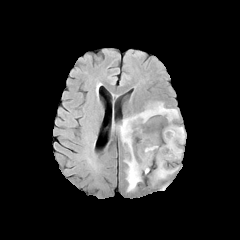
FLAIR magnetic resonance.
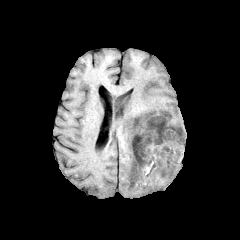
T1-weighted MR of the same slice.
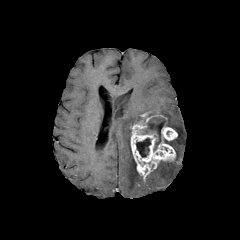
Post-contrast T1-weighted MRI.
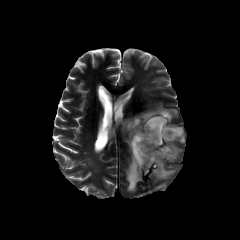
Same slice, T2-weighted MR.
<segmentation>
  <enhancing_tumor>x1=161, y1=127, x2=177, y2=140; x1=131, y1=122, x2=175, y2=175</enhancing_tumor>
  <edema>x1=118, y1=102, x2=185, y2=191; x1=154, y1=161, x2=178, y2=179</edema>
  <non-enhancing_tumor_core>x1=134, y1=113, x2=173, y2=151; x1=136, y1=137, x2=152, y2=157</non-enhancing_tumor_core>
</segmentation>